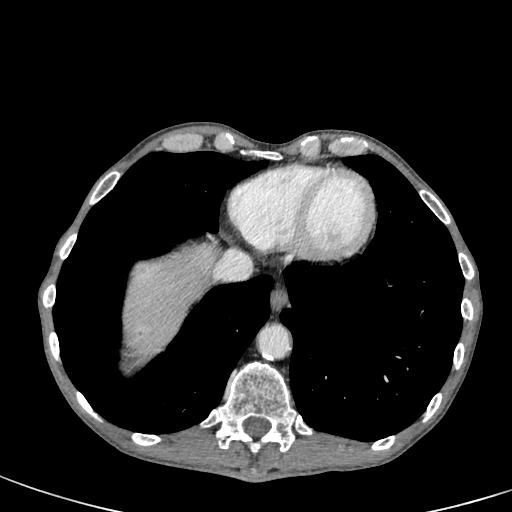

CT | Liver
hepatic lesion: rect(138, 263, 148, 274) | liver: rect(124, 245, 217, 357)